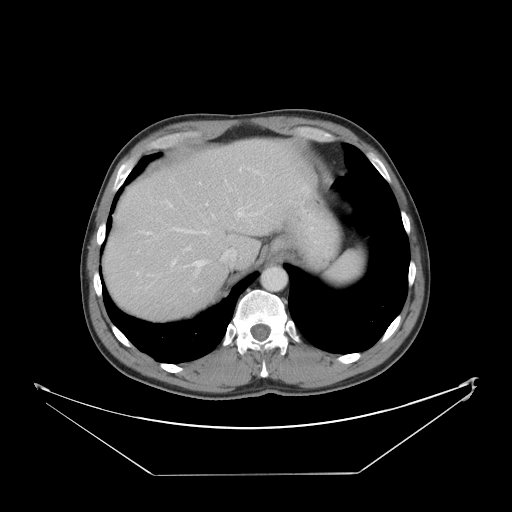
Computed tomography
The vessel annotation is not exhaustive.
{
  "partial": true,
  "hepatic_vessel": {
    "n_total": 17,
    "boxes": [
      "[x1=192, y1=289, x2=195, y2=291]",
      "[x1=140, y1=230, x2=150, y2=234]",
      "[x1=247, y1=167, x2=249, y2=168]",
      "[x1=193, y1=260, x2=205, y2=275]",
      "[x1=199, y1=182, x2=200, y2=184]",
      "[x1=171, y1=259, x2=175, y2=264]",
      "[x1=201, y1=230, x2=208, y2=233]",
      "[x1=236, y1=207, x2=244, y2=216]",
      "[x1=163, y1=201, x2=172, y2=207]",
      "[x1=206, y1=203, x2=207, y2=205]",
      "[x1=221, y1=257, x2=222, y2=260]",
      "[x1=184, y1=247, x2=190, y2=250]",
      "[x1=174, y1=227, x2=197, y2=232]",
      "[x1=136, y1=272, x2=138, y2=274]",
      "[x1=240, y1=168, x2=241, y2=170]"
    ]
  }
}